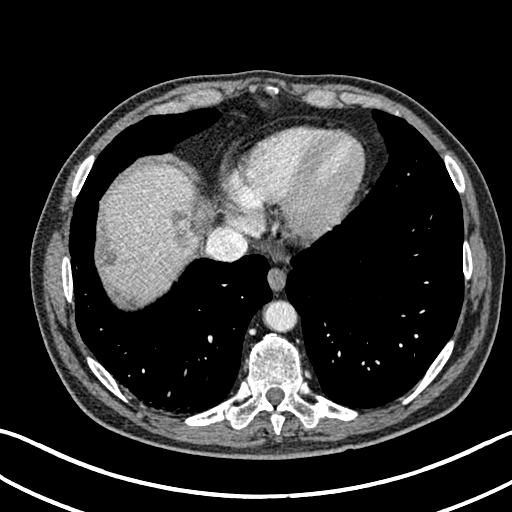 Image size 512x512, CT image
liver: rect(96, 164, 198, 301) | hepatic lesion: rect(103, 252, 115, 264); rect(176, 229, 186, 245); rect(171, 211, 186, 226)